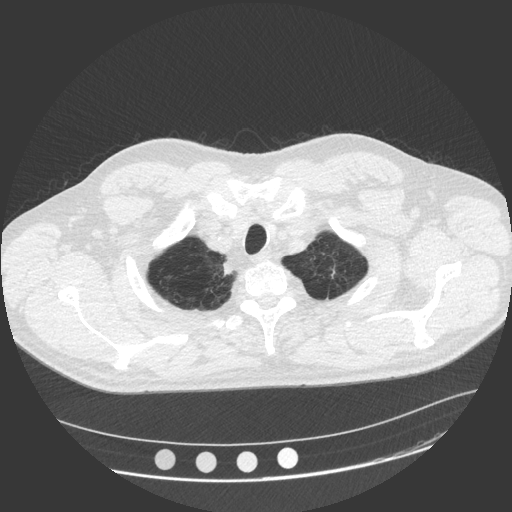
512x512; CT image
{"lung_tumor": ["bbox(223, 262, 233, 276)"]}